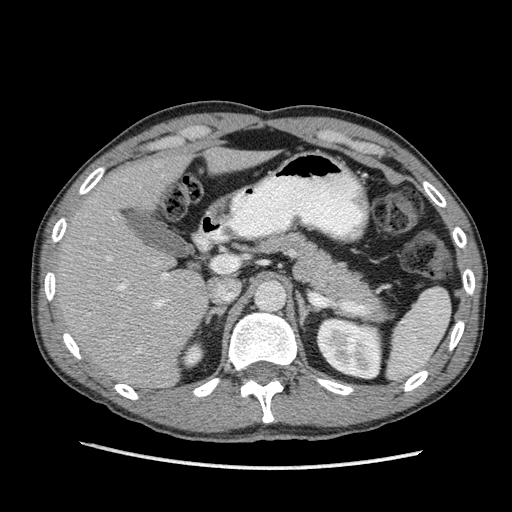 CT; 512x512 px
• kidney: bbox=[318, 320, 379, 377]
• liver: bbox=[199, 146, 282, 174]; bbox=[51, 150, 212, 390]